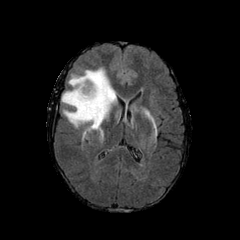
FLAIR MR image.
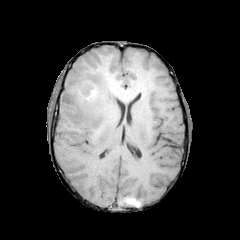
Same slice, T1-weighted MRI.
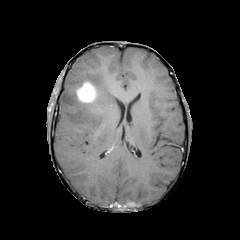
Post-contrast T1-weighted magnetic resonance.
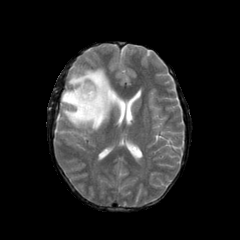
T2-weighted MRI.
Brain
{"edema": ["(left=61, top=67, right=116, bottom=130)"], "non-enhancing_tumor_core": ["(left=75, top=89, right=103, bottom=115)"], "enhancing_tumor": ["(left=76, top=82, right=97, bottom=103)"]}